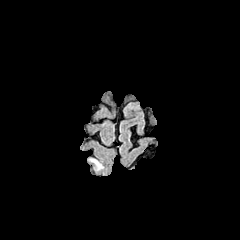
FLAIR MR.
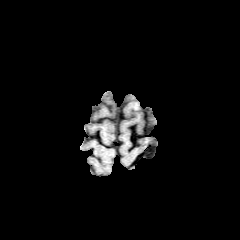
Same slice, T1-weighted MR image.
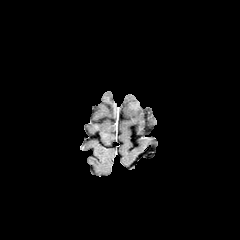
Same slice, post-contrast T1-weighted MR image.
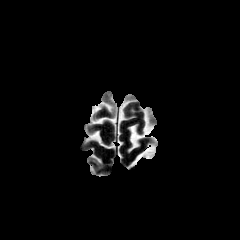
Same slice, T2-weighted MR.
Head
{
  "edema": [
    "(90,158,103,169)"
  ]
}